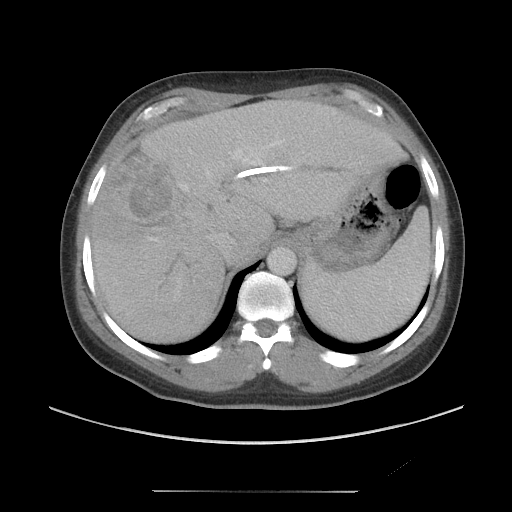

Liver; CT slice; Image size 512x512

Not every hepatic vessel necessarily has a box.
Findings:
* hepatic vessel: box=[146, 237, 157, 240]; box=[234, 149, 261, 162]; box=[207, 170, 209, 175]; box=[180, 184, 188, 190]; box=[269, 140, 283, 146]
* liver tumor: box=[102, 157, 184, 225]